Abdomen. Slice 59/92. CT.
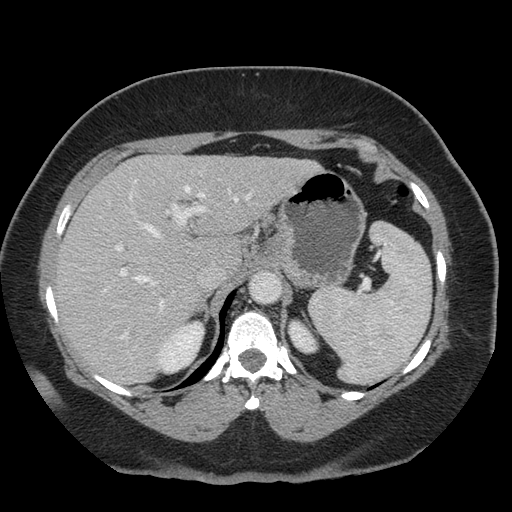 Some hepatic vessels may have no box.
partial: true
hepatic_vessel:
  # 15 of 18 shown
  - bbox=[178, 221, 182, 225]
  - bbox=[131, 193, 132, 199]
  - bbox=[138, 223, 159, 237]
  - bbox=[120, 333, 127, 345]
  - bbox=[121, 269, 125, 276]
  - bbox=[185, 187, 190, 192]
  - bbox=[136, 276, 148, 282]
  - bbox=[246, 195, 250, 199]
  - bbox=[115, 245, 122, 250]
  - bbox=[150, 281, 155, 285]
  - bbox=[198, 193, 204, 197]
  - bbox=[195, 207, 205, 211]
  - bbox=[103, 289, 106, 292]
  - bbox=[178, 211, 189, 218]
  - bbox=[160, 300, 164, 309]